FLAIR MR.
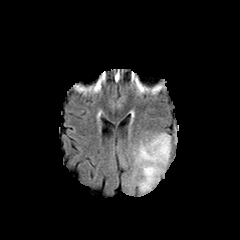
T1-weighted MR.
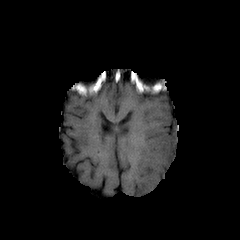
Post-contrast T1-weighted MRI.
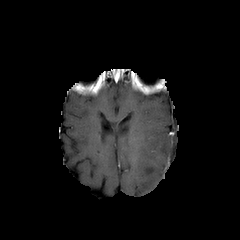
T2-weighted magnetic resonance.
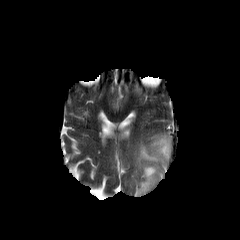
Brain.
The edema is bounded by 132:132:171:193.